Computed tomography; Slice 520/685

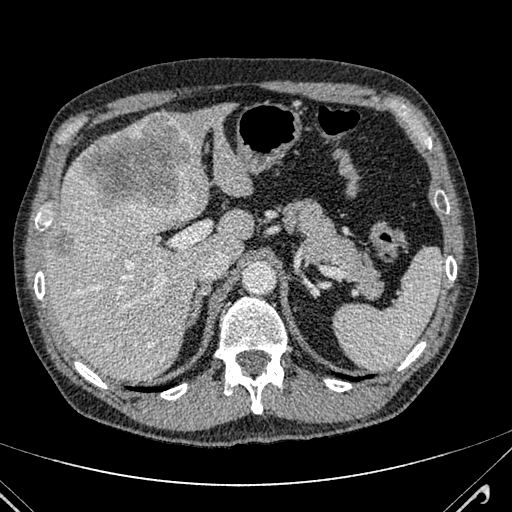
<segmentation>
  <liver_lesion>rect(81, 116, 207, 211); rect(51, 234, 73, 255)</liver_lesion>
  <liver>rect(47, 155, 253, 379); rect(92, 120, 146, 146); rect(154, 103, 250, 195)</liver>
</segmentation>